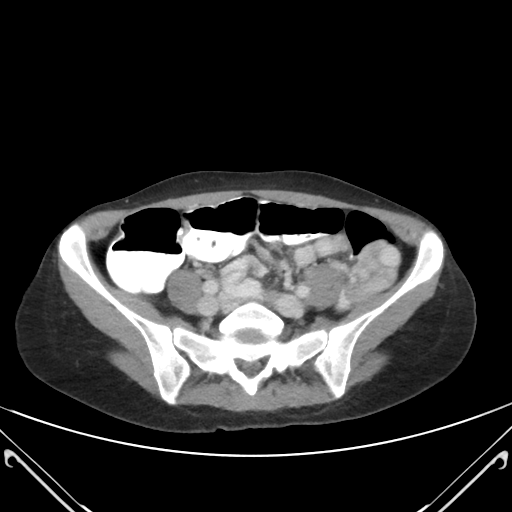
CT

{"colon_tumor": ["(left=182, top=221, right=189, bottom=236)"]}